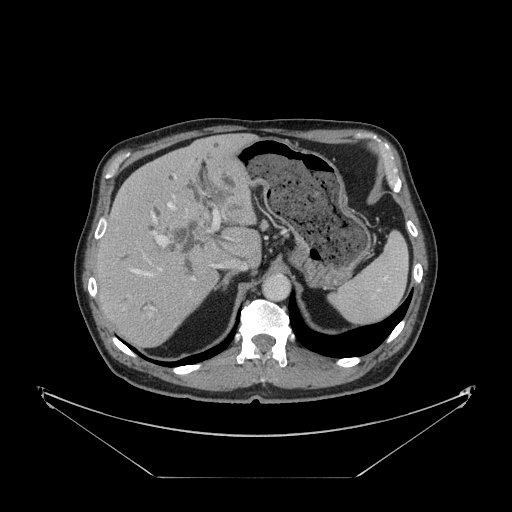
CT scan slice
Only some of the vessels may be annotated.
Findings:
• hepatic vessel: box(192, 278, 194, 279); box(149, 313, 150, 315); box(173, 196, 174, 198); box(168, 203, 174, 208); box(129, 269, 151, 275); box(152, 214, 154, 220); box(159, 269, 161, 270); box(152, 232, 167, 246); box(150, 308, 152, 312); box(213, 211, 219, 228)